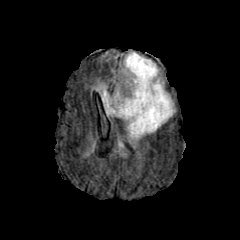
FLAIR MR.
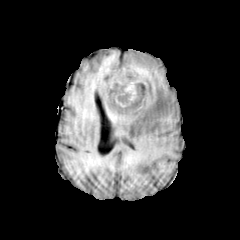
T1-weighted magnetic resonance.
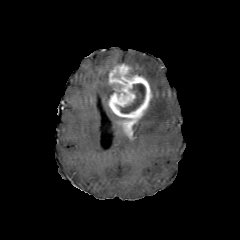
Post-contrast T1-weighted MR.
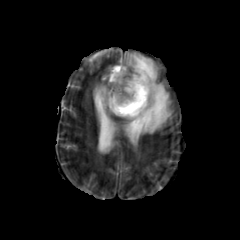
T2-weighted magnetic resonance.
Brain
Edema: bounding box x1=123, y1=51, x2=174, y2=139; x1=95, y1=83, x2=115, y2=116.
Non-enhancing tumor core: bounding box x1=119, y1=83, x2=145, y2=113.
Enhancing tumor: bounding box x1=108, y1=63, x2=151, y2=121.